FLAIR magnetic resonance.
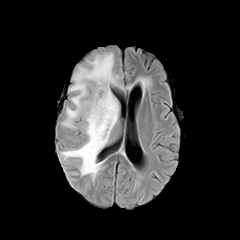
T1-weighted magnetic resonance.
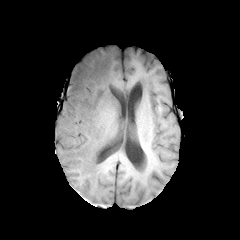
Post-contrast T1-weighted MR.
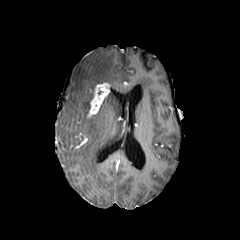
T2-weighted MRI.
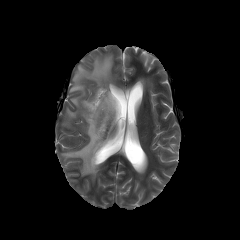
Segmented structures:
- edema: rect(61, 53, 119, 180)
- enhancing tumor: rect(88, 83, 109, 117)